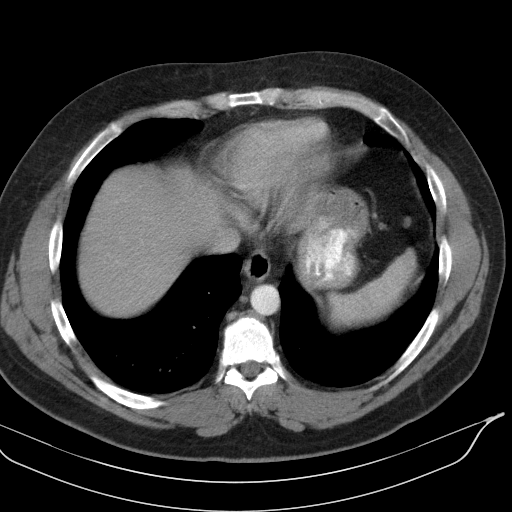 CT

Spleen — x1=328, y1=249, x2=417, y2=327.